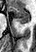 Hippocampus. Magnetic resonance.

The posterior hippocampus appears at (left=21, top=24, right=23, bottom=25). The anterior hippocampus lies within (left=8, top=6, right=29, bottom=23).